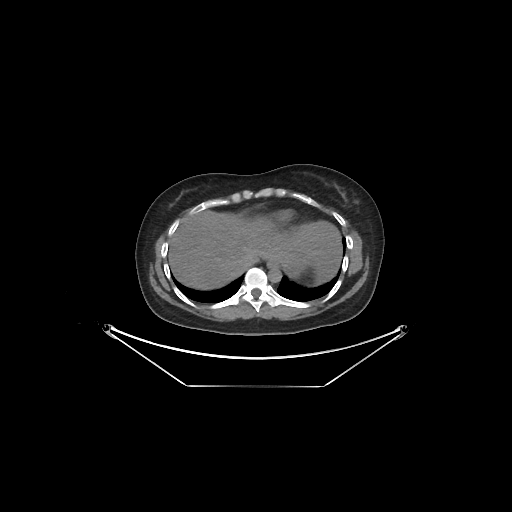 CT
liver: [169,211,342,289]